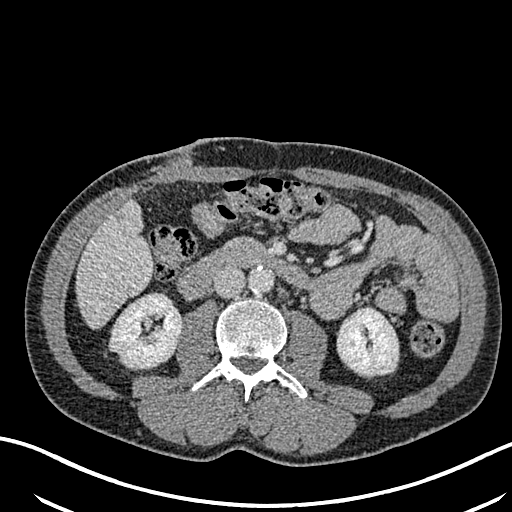
CT image

The liver is located at region(76, 201, 151, 326). 2 kidney regions appear at region(111, 294, 181, 367); region(337, 308, 398, 374). The hepatic lesion is at region(115, 212, 124, 221).